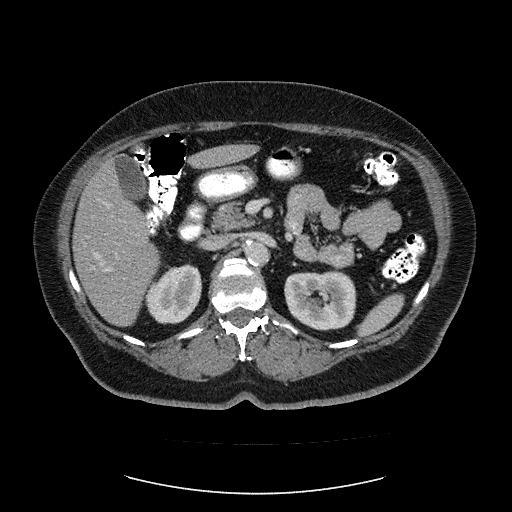

CT slice | Liver

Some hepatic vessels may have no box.
4 hepatic vessel regions are located at (x1=104, y1=267, x2=112, y2=270), (x1=95, y1=253, x2=104, y2=264), (x1=106, y1=204, x2=110, y2=207), (x1=100, y1=199, x2=102, y2=201).